FLAIR MRI.
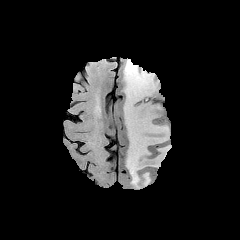
T1-weighted MRI.
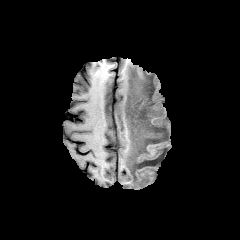
Post-contrast T1-weighted MR.
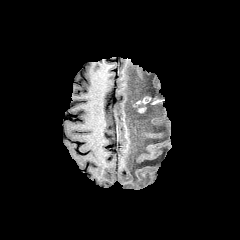
T2-weighted MR image.
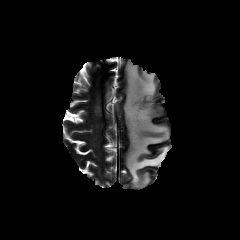
Head
Segmented structures:
- non-enhancing tumor core: [133,99,148,123]
- edema: [123,60,169,187]